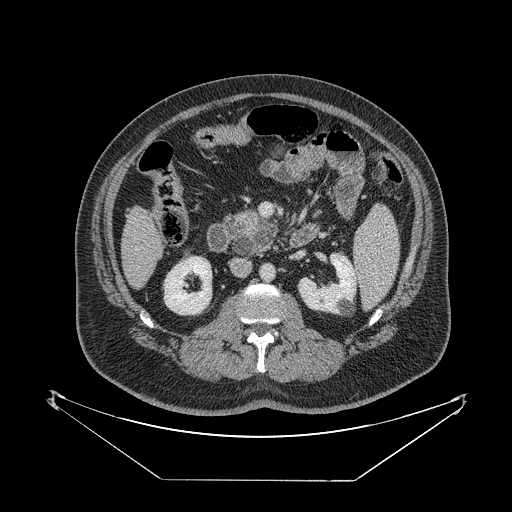

CT image | 512x512 px | Abdomen

pancreas:
  - <bbox>227, 211, 275, 256</bbox>